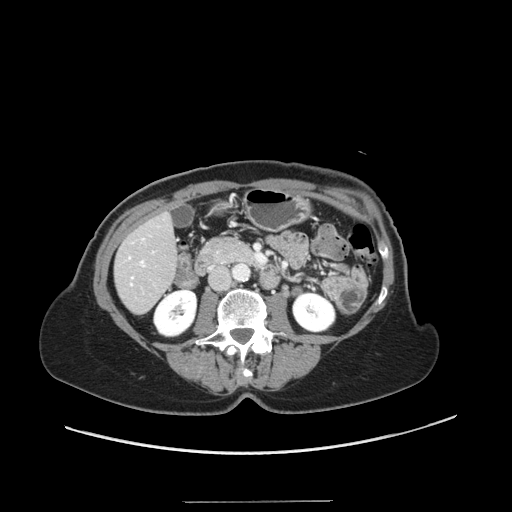

CT. Abdomen.

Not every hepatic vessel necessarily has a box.
Annotated regions:
* hepatic vessel: [131,277,133,284], [142,238,144,239], [129,256,130,258], [140,261,144,265]